Slice 128/155
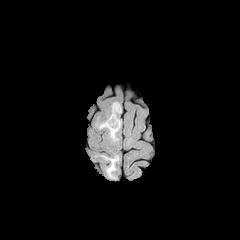
FLAIR magnetic resonance.
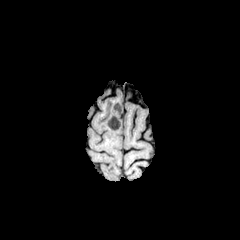
T1-weighted MR of the same slice.
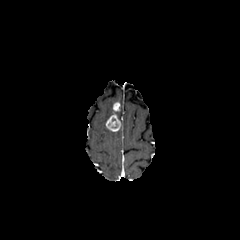
Post-contrast T1-weighted MR.
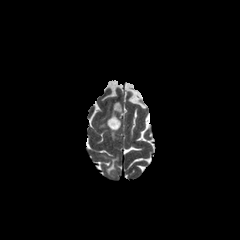
Same slice, T2-weighted magnetic resonance.
2 enhancing tumor regions are located at rect(112, 102, 120, 111); rect(106, 111, 121, 131). The edema appears at rect(105, 157, 118, 172).